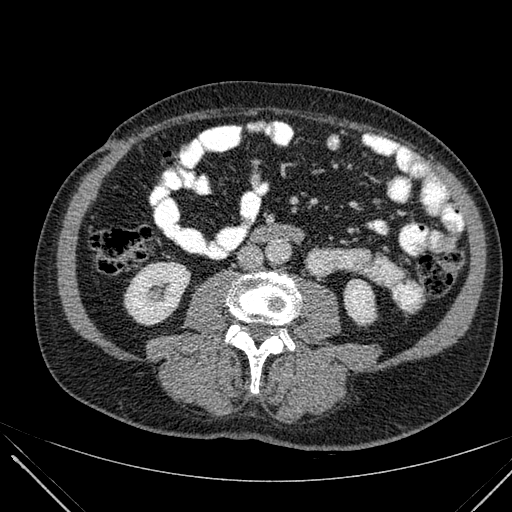
Image size 512x512; CT image

* kidney: {"x1": 125, "y1": 263, "x2": 189, "y2": 324}, {"x1": 344, "y1": 280, "x2": 374, "y2": 322}